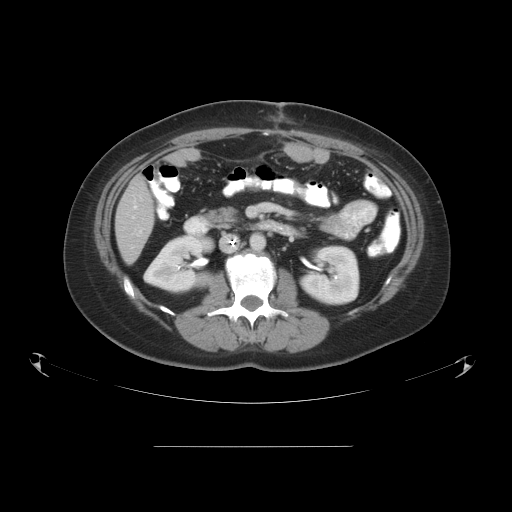

CT; 512x512 px; Abdomen
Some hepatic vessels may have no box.
<segmentation>
  <hepatic_vessel>132, 246, 133, 248; 133, 216, 134, 217; 134, 194, 142, 207; 134, 225, 142, 235</hepatic_vessel>
</segmentation>